CT image, Image size 512x512, Slice 126/574
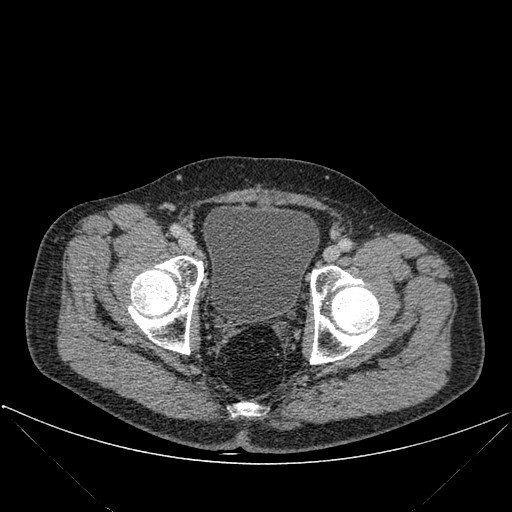 The urinary bladder lies within (left=202, top=203, right=318, bottom=323). 3 bone regions are bounded by (left=229, top=403, right=259, bottom=416), (left=128, top=256, right=203, bottom=354), (left=310, top=266, right=379, bottom=364).